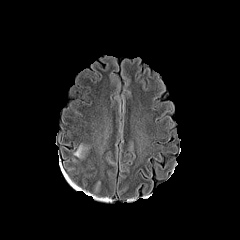
FLAIR magnetic resonance.
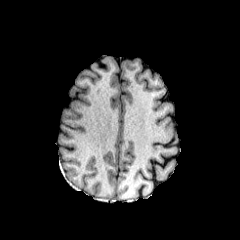
Same slice, T1-weighted MRI.
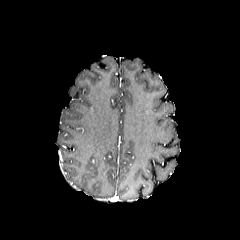
Post-contrast T1-weighted MR image of the same slice.
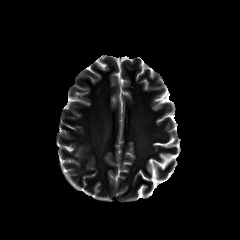
T2-weighted magnetic resonance of the same slice.
Head
{"edema": ["74, 145, 90, 159"]}